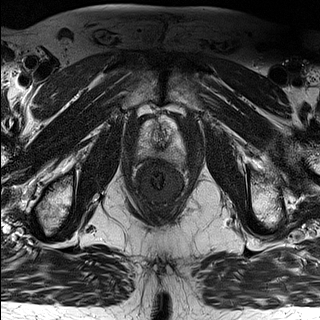
T2-weighted MR image.
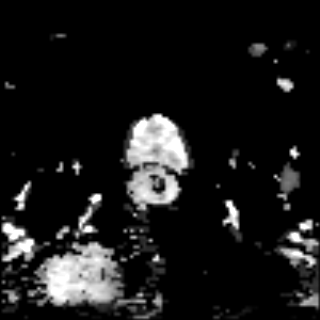
ADC MRI of the same slice.
320x320 px.
Prostate peripheral zone at 135:121:184:159.
Prostate transition zone at 151:121:170:149.